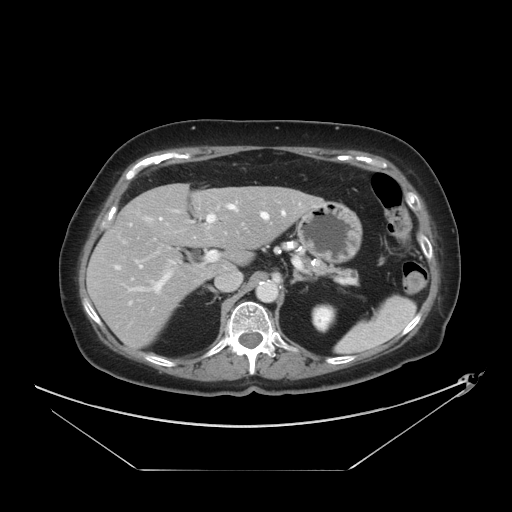

512x512 px | CT scan slice
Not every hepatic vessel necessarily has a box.
15 hepatic vessel regions appear at bbox=[205, 250, 219, 261]; bbox=[282, 211, 284, 215]; bbox=[170, 261, 174, 263]; bbox=[115, 266, 119, 269]; bbox=[130, 223, 131, 225]; bbox=[129, 302, 131, 304]; bbox=[160, 218, 161, 219]; bbox=[139, 264, 141, 267]; bbox=[206, 214, 215, 222]; bbox=[136, 261, 137, 262]; bbox=[129, 272, 171, 291]; bbox=[260, 212, 268, 219]; bbox=[227, 204, 237, 211]; bbox=[173, 210, 177, 211]; bbox=[145, 218, 150, 220].